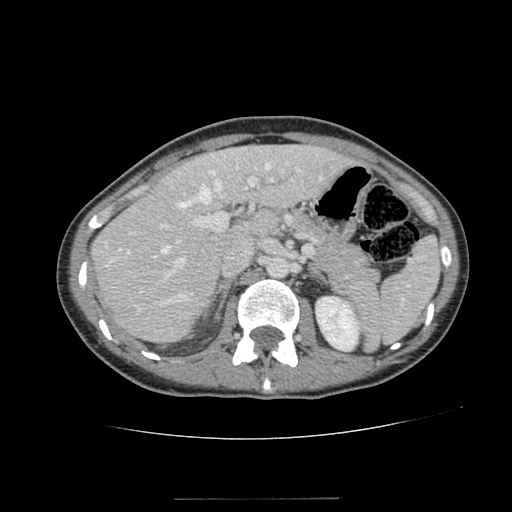
CT image.

Kidney = {"x1": 316, "y1": 297, "x2": 359, "y2": 350}.
Liver = {"x1": 91, "y1": 144, "x2": 357, "y2": 343}.